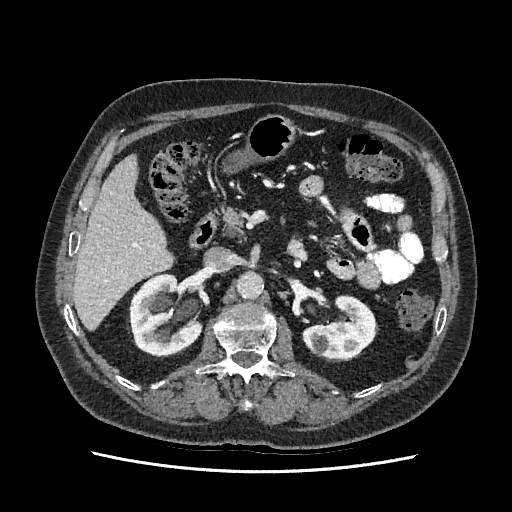
Abdomen; CT image

Liver at [75,156,173,329].
Kidney at [303,296,375,358], [130,275,200,355].